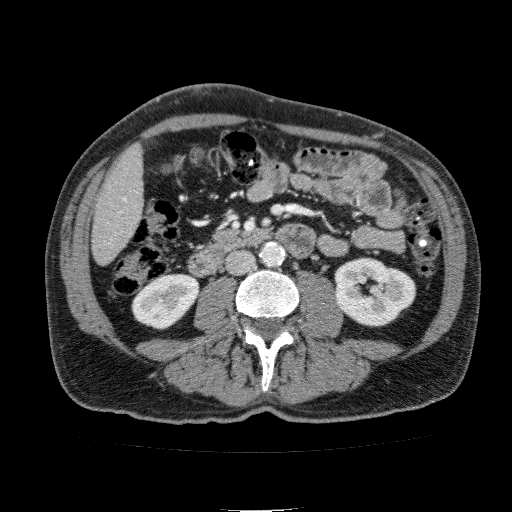

Computed tomography. 512x512. Liver.
The liver is located at 92:144:144:266. 2 kidney regions are bounded by 133:275:198:327, 335:259:414:325.